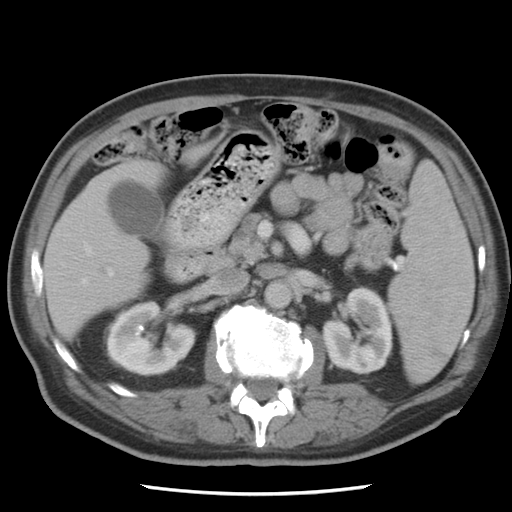
512x512. CT image.

<segmentation>
  <pancreas>(x1=225, y1=210, x2=270, y2=268)</pancreas>
</segmentation>